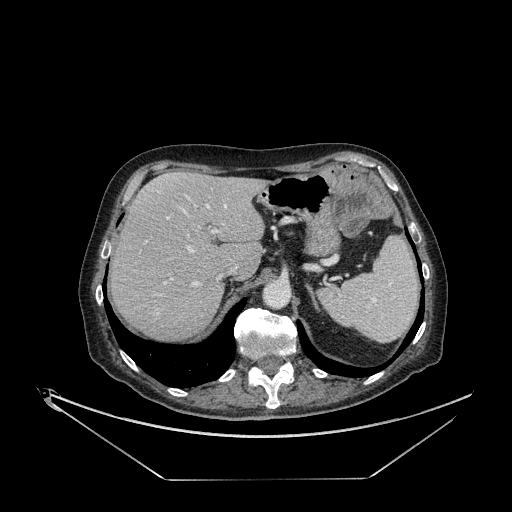

CT slice. Liver: (left=111, top=172, right=269, bottom=340).